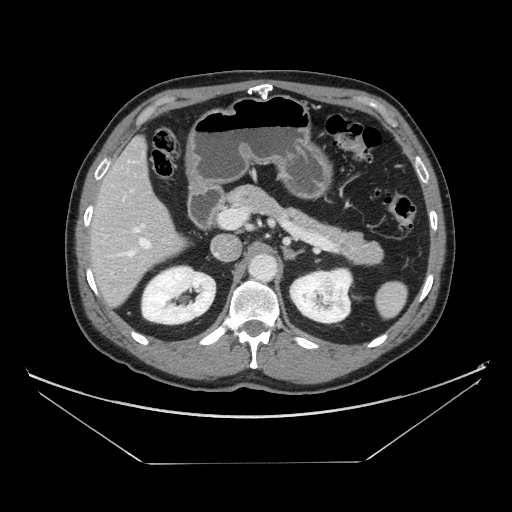

CT

Pancreas at 223 185 382 264.